FLAIR MR image.
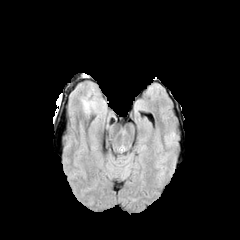
T1-weighted MR.
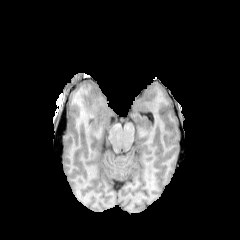
Post-contrast T1-weighted MRI.
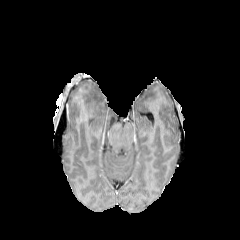
T2-weighted magnetic resonance.
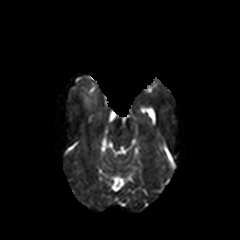
edema: [83,100,92,112]